FLAIR MR.
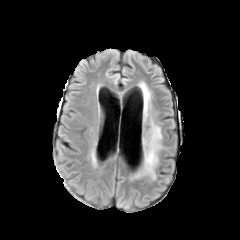
T1-weighted magnetic resonance.
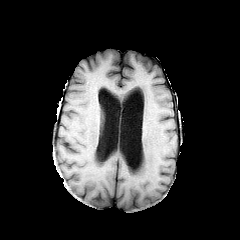
Post-contrast T1-weighted MR.
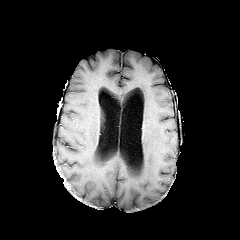
T2-weighted MRI.
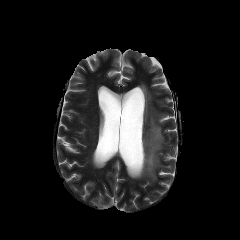
Annotated regions:
* edema: <box>139,82,151,123</box>, <box>132,116,162,179</box>